CT slice; Abdomen

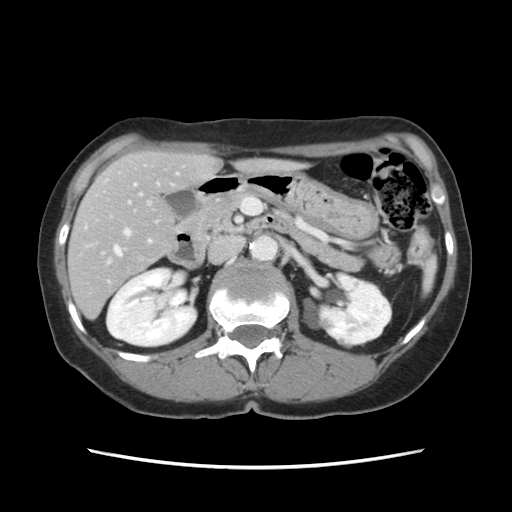

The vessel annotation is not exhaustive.
5 hepatic vessel regions are located at rect(128, 202, 130, 203); rect(134, 184, 136, 185); rect(124, 229, 129, 235); rect(114, 247, 120, 255); rect(148, 240, 150, 242).